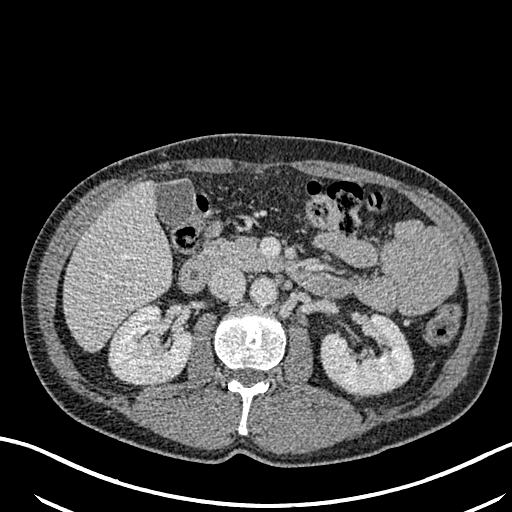

512x512 px. CT image. kidney: [x1=110, y1=306, x2=191, y2=383], [x1=322, y1=315, x2=412, y2=393] | liver: [x1=65, y1=181, x2=171, y2=350]